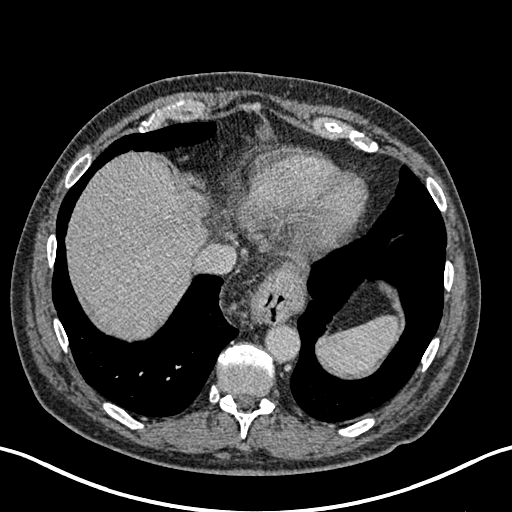 CT slice, 512x512 px
The liver is located at box=[68, 152, 206, 337]. The hepatic lesion is bounded by box=[179, 192, 208, 231].